Slice 505/707, Field of view 700 mm wide, 2.50 mm slice spacing, CT slice 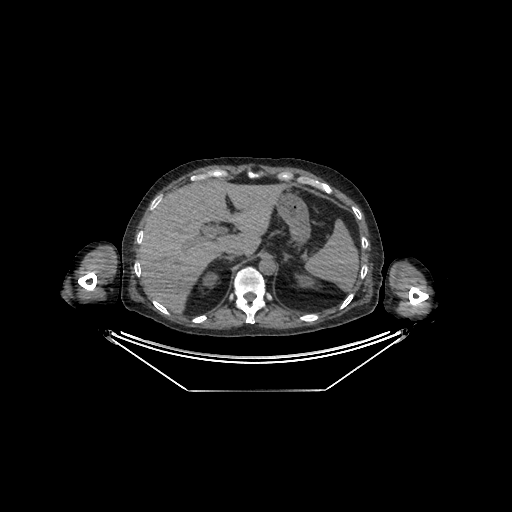
Annotated regions:
• kidney: [x1=295, y1=275, x2=316, y2=287], [x1=202, y1=272, x2=218, y2=287]
• liver: [x1=136, y1=176, x2=288, y2=313]